FLAIR magnetic resonance.
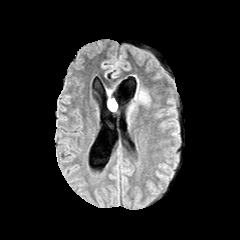
T1-weighted magnetic resonance.
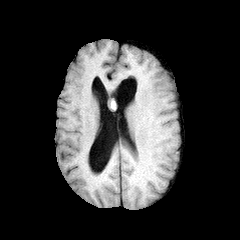
Post-contrast T1-weighted MRI.
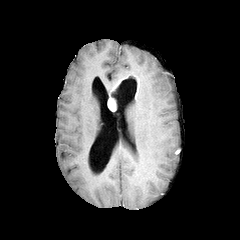
T2-weighted MR image.
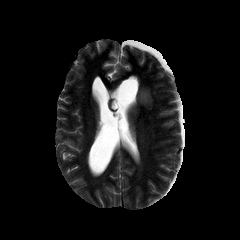
240x240 px. Head.
The edema is at 130 89 149 106. The enhancing tumor lies within 108 98 115 111.